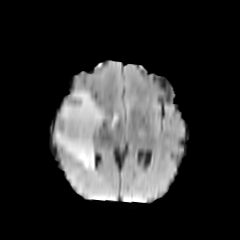
FLAIR MR.
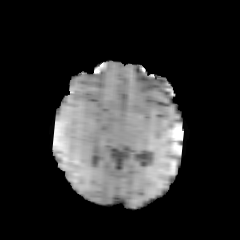
Same slice, T1-weighted magnetic resonance.
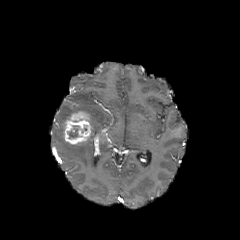
Post-contrast T1-weighted magnetic resonance.
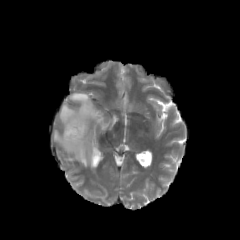
T2-weighted MR image.
240x240 px
Edema: bounding box box(54, 92, 116, 168).
Non-enhancing tumor core: bounding box box(67, 128, 79, 139).
Enhancing tumor: bounding box box(63, 110, 93, 144).